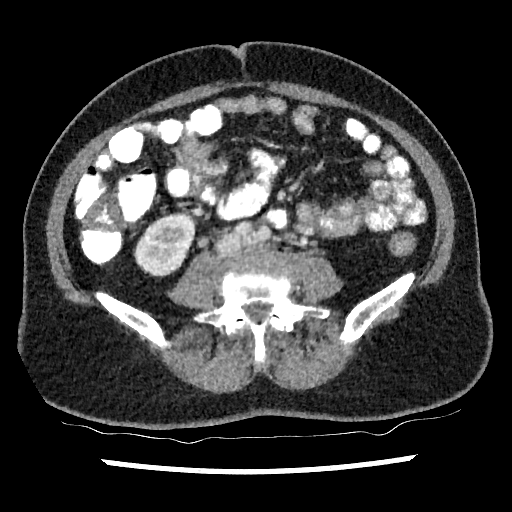
Computed tomography; Abdomen; 512x512 px

<segmentation>
  <kidney>(left=136, top=215, right=193, bottom=274)</kidney>
</segmentation>